240x240 px. Brain. Slice index 106.
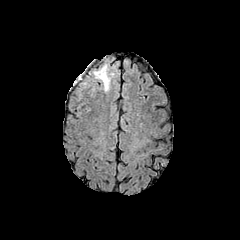
FLAIR MRI.
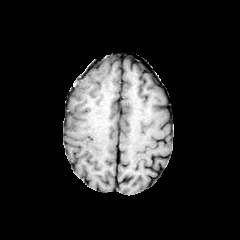
T1-weighted MR.
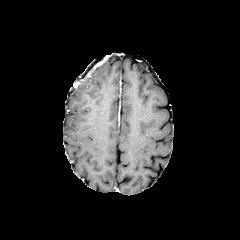
Post-contrast T1-weighted magnetic resonance.
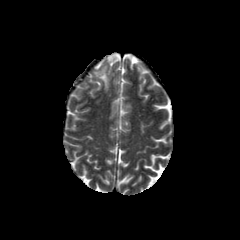
T2-weighted magnetic resonance of the same slice.
Edema: l=90, t=58, r=115, b=91.